CT.
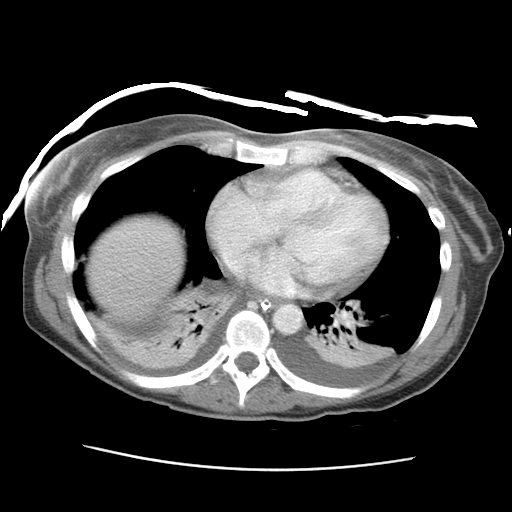
Liver at [x1=89, y1=218, x2=181, y2=314].